MRI slice.
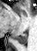
Posterior hippocampus at rect(15, 31, 27, 44).